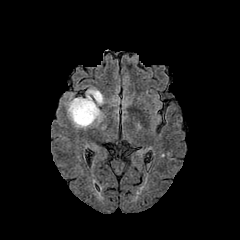
FLAIR MRI.
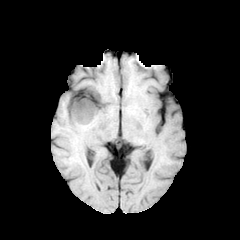
T1-weighted MR image.
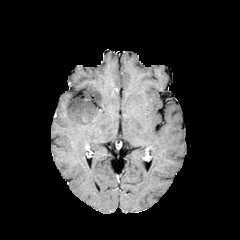
Post-contrast T1-weighted MR.
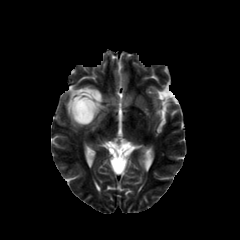
Same slice, T2-weighted MRI.
Brain
Edema — bbox=[67, 88, 103, 127].